Head, Slice 68 of 155
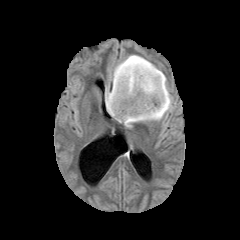
FLAIR magnetic resonance.
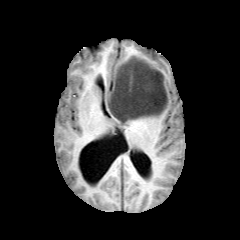
Same slice, T1-weighted magnetic resonance.
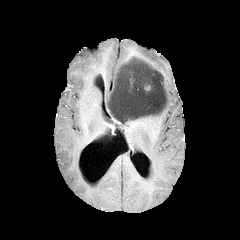
Post-contrast T1-weighted MRI.
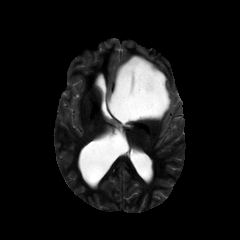
Same slice, T2-weighted MR image.
<segmentation>
  <non-enhancing_tumor_core>(107,57,168,122)</non-enhancing_tumor_core>
  <edema>(104,53,173,129)</edema>
</segmentation>